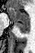
Medial temporal lobe. MR image.
The posterior hippocampus is located at [14,24,29,34]. The anterior hippocampus appears at [9,8,29,23].